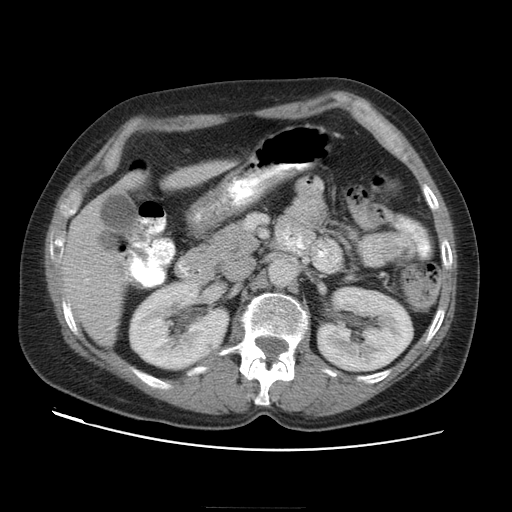
CT

Findings:
* pancreas: <box>188,219,259,281</box>